CT; Abdomen

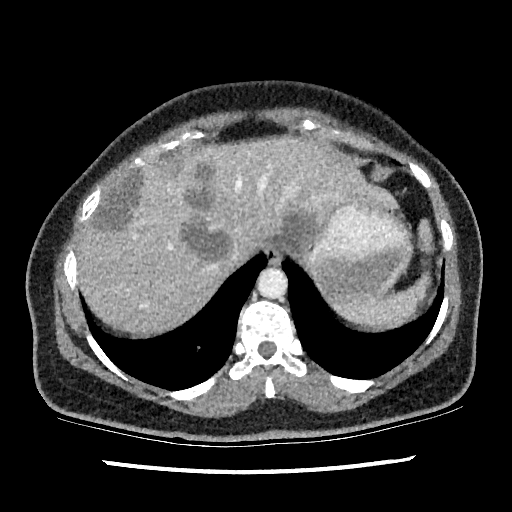

Liver lesion: bounding box box=[195, 164, 214, 179]; box=[268, 212, 316, 254]; box=[181, 217, 232, 261]; box=[95, 171, 143, 230]; box=[186, 187, 214, 209].
Liver: bounding box box=[76, 135, 396, 331].